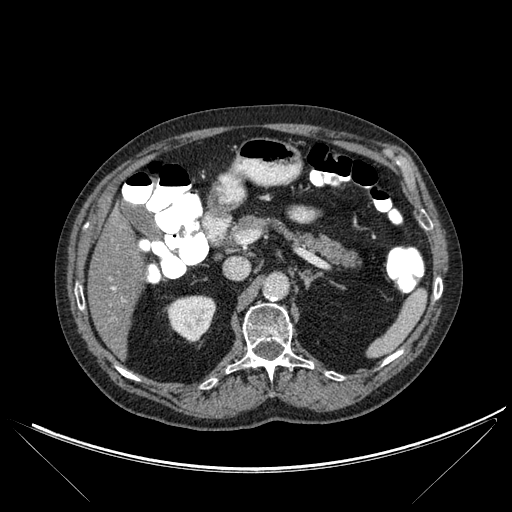 Computed tomography.
{"bone": ["x1=226 y1=303 x2=313 y2=379", "x1=200 y1=381 x2=211 y2=388", "x1=382 y1=350 x2=402 y2=365", "x1=75 y1=288 x2=84 y2=309", "x1=325 y1=371 x2=343 y2=380", "x1=434 y1=277 x2=442 y2=298", "x1=117 y1=367 x2=138 y2=380"], "kidney": ["x1=168 y1=296 x2=215 y2=340"], "liver": ["x1=88 y1=207 x2=145 y2=360"]}